Slice index 27. Liver. 512x512 px. CT slice.
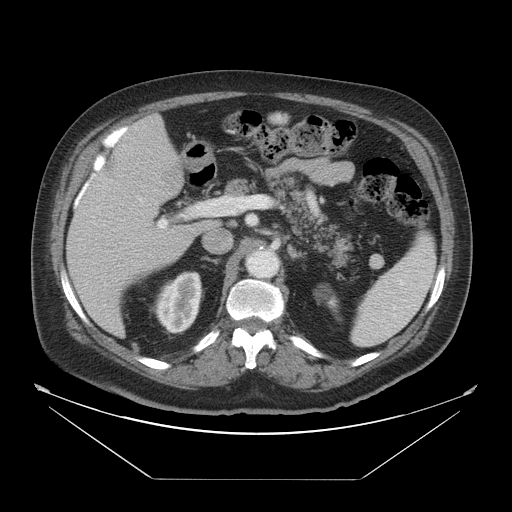 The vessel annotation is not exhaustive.
Hepatic vessel: (198,228,229,250), (190,197,240,215), (138,197,142,202), (182,215,186,216), (158,219,166,228).
Liver tumor: (102,153,120,183), (161,163,183,192).